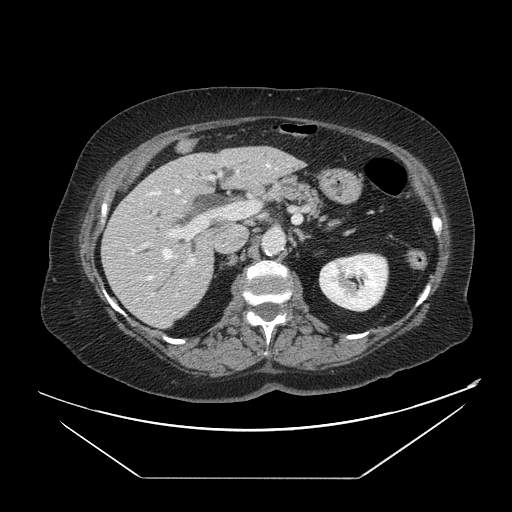
Abdomen; CT; Image size 512x512
<segmentation>
  <pancreas>x1=271, y1=177, x2=328, y2=224</pancreas>
</segmentation>